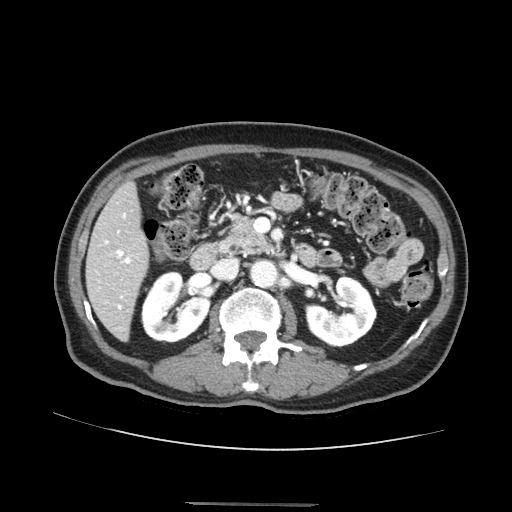
CT image. Abdomen. Annotated regions:
* pancreas: [229,220,268,252]